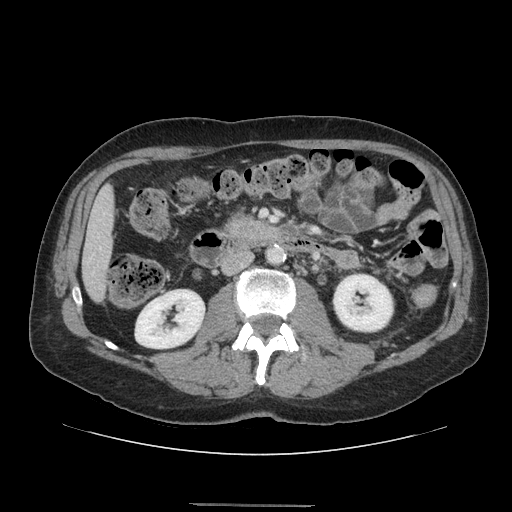 CT, Image size 512x512

Findings:
* pancreas: x1=229, y1=218, x2=268, y2=237